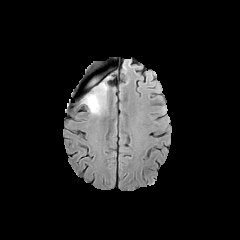
FLAIR magnetic resonance.
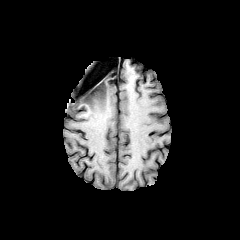
T1-weighted MR.
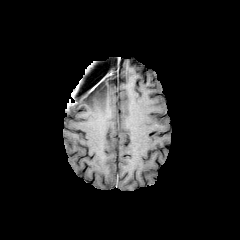
Same slice, post-contrast T1-weighted MR image.
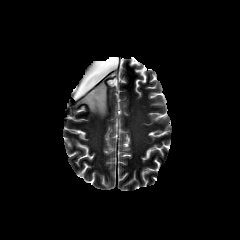
T2-weighted MR of the same slice.
Image size 240x240.
non-enhancing_tumor_core:
  - (83,83,103,99)
edema:
  - (84,78,99,90)
  - (81,82,110,115)